Slice 42/155; Head; Image size 240x240
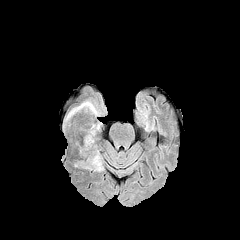
FLAIR magnetic resonance.
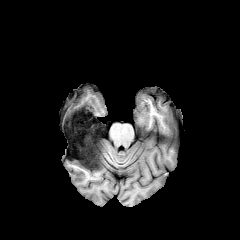
Same slice, T1-weighted MR image.
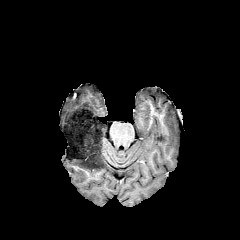
Post-contrast T1-weighted MR.
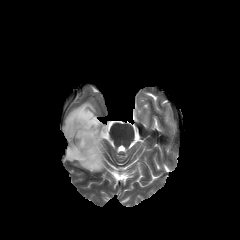
T2-weighted MR of the same slice.
- edema: left=68, top=128, right=85, bottom=141; left=66, top=99, right=97, bottom=118; left=88, top=157, right=104, bottom=171
- non-enhancing tumor core: left=66, top=106, right=101, bottom=169